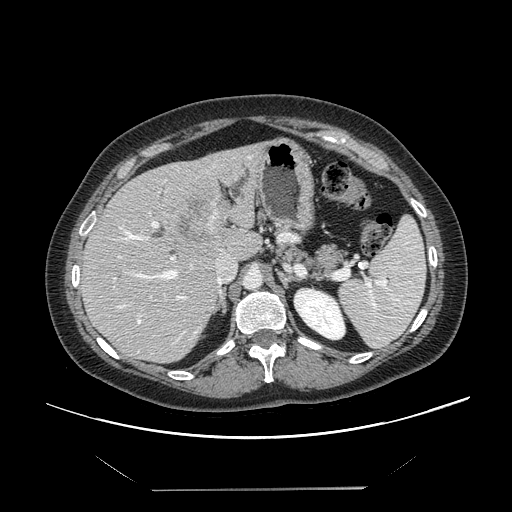 Abdomen. 512x512 px. CT scan slice.

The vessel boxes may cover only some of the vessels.
Liver tumor: x1=171, y1=190, x2=217, y2=247.
Hepatic vessel: x1=215, y1=250, x2=235, y2=283; x1=118, y1=256, x2=121, y2=257; x1=113, y1=278, x2=115, y2=280; x1=117, y1=304, x2=125, y2=308; x1=170, y1=256, x2=174, y2=262; x1=149, y1=296, x2=151, y2=298; x1=148, y1=212, x2=150, y2=214; x1=115, y1=226, x2=148, y2=241; x1=137, y1=313, x2=140, y2=323; x1=175, y1=294, x2=186, y2=299; x1=191, y1=265, x2=192, y2=267; x1=151, y1=220, x2=158, y2=228; x1=127, y1=269, x2=178, y2=279; x1=163, y1=180, x2=166, y2=181.